Abdomen. Slice index 192. CT.
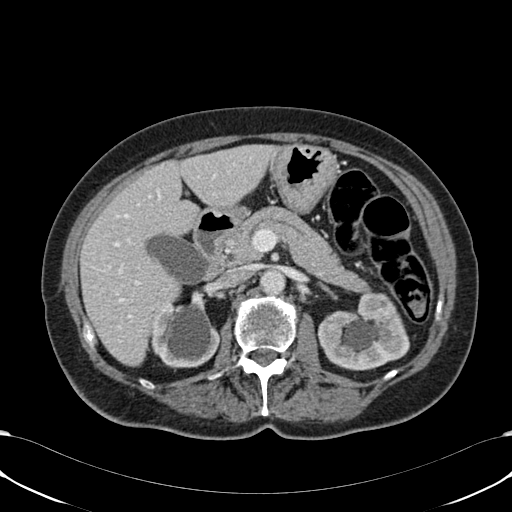

<segmentation>
  <kidney>box=[318, 294, 408, 369]; box=[150, 283, 219, 366]</kidney>
  <liver>box=[81, 145, 276, 365]</liver>
</segmentation>